CT scan slice; Field of view 400 mm wide, 2.50 mm slice spacing
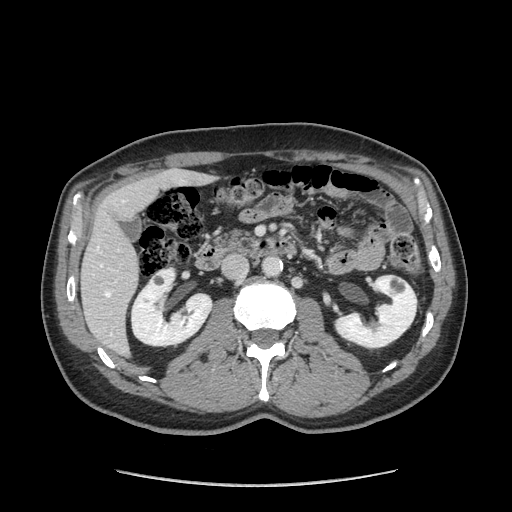
The pancreas appears at (left=215, top=230, right=255, bottom=255).